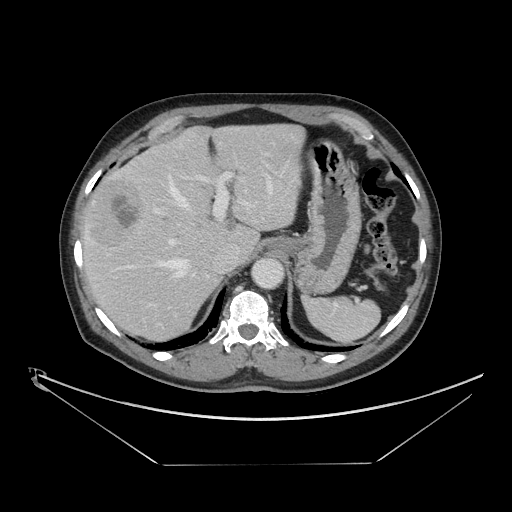
512x512 px | CT scan slice

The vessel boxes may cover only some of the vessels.
Hepatic vessel — {"x1": 156, "y1": 259, "x2": 188, "y2": 276}, {"x1": 169, "y1": 175, "x2": 188, "y2": 208}, {"x1": 224, "y1": 172, "x2": 232, "y2": 177}, {"x1": 154, "y1": 208, "x2": 159, "y2": 213}, {"x1": 196, "y1": 175, "x2": 205, "y2": 179}, {"x1": 214, "y1": 184, "x2": 227, "y2": 216}, {"x1": 169, "y1": 240, "x2": 177, "y2": 244}, {"x1": 117, "y1": 265, "x2": 133, "y2": 268}, {"x1": 267, "y1": 181, "x2": 272, "y2": 193}, {"x1": 266, "y1": 153, "x2": 268, "y2": 155}, {"x1": 242, "y1": 202, "x2": 251, "y2": 205}.
Liver tumor — {"x1": 87, "y1": 179, "x2": 145, "y2": 247}.